Computed tomography

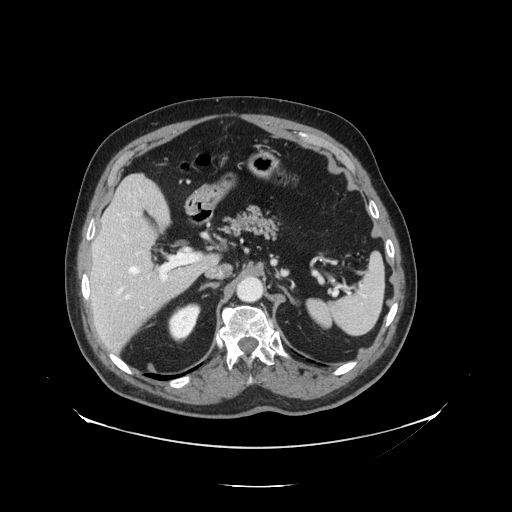

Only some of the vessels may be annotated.
{"hepatic_vessel": ["148 276 149 277", "118 289 122 293", "134 213 140 215", "126 296 129 299", "129 267 139 274", "160 266 173 280", "136 253 138 255"]}